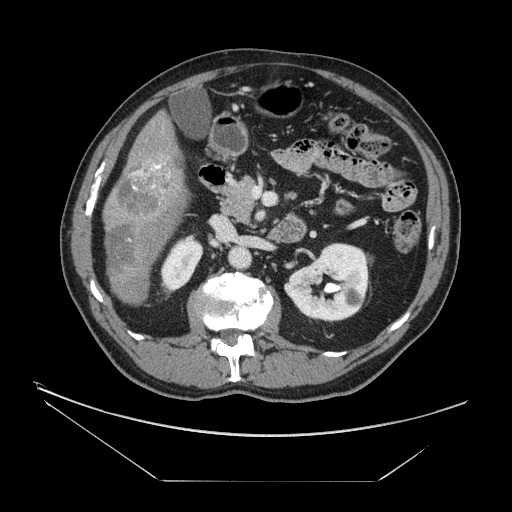 CT | Liver | 512x512
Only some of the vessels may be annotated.
Liver tumor at (left=109, top=227, right=136, bottom=270), (left=118, top=160, right=172, bottom=218).